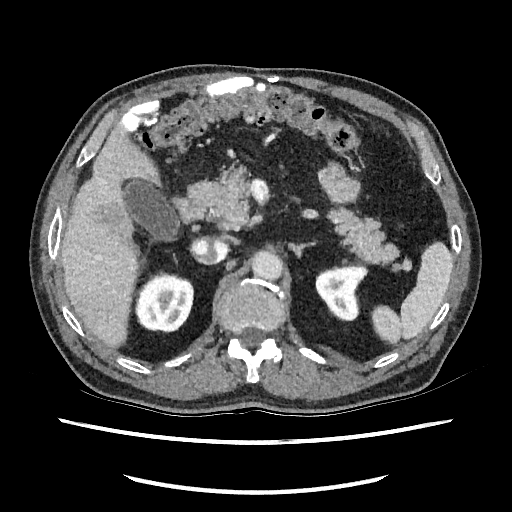 CT.
Liver = <box>63,127,156,346</box>.
Kidney = <box>135,272,193,331</box>, <box>316,264,367,320</box>.
Liver lesion = <box>97,207,125,232</box>, <box>126,238,137,257</box>.